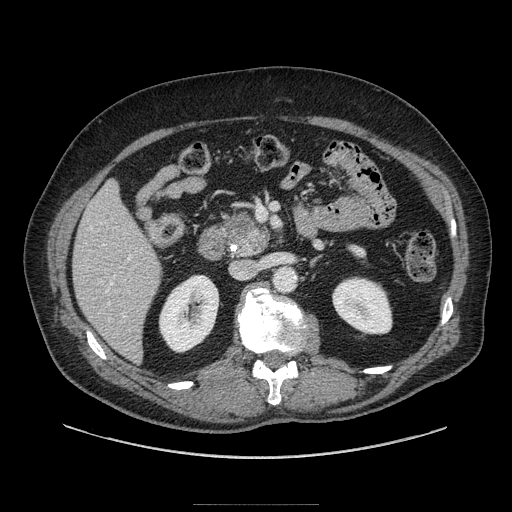 CT

Pancreas: rect(349, 245, 364, 259); rect(225, 213, 269, 255).
Pancreatic tumor: rect(229, 212, 251, 237).